Image width 240 mm
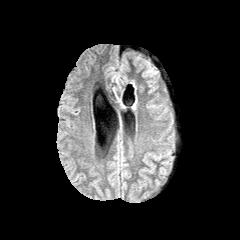
FLAIR MR image.
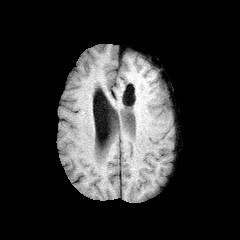
Same slice, T1-weighted MR image.
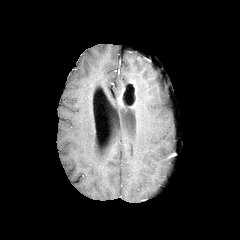
Post-contrast T1-weighted MR.
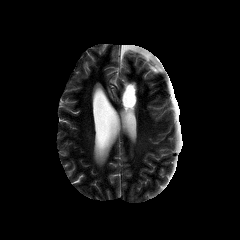
T2-weighted MRI of the same slice.
Annotated regions:
- edema: 145,65,153,76